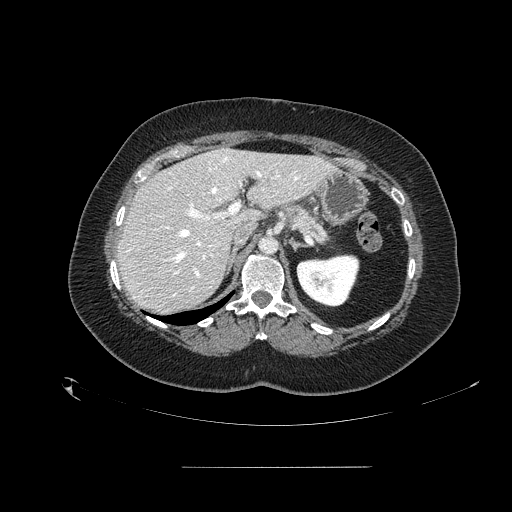
Computed tomography
Pancreatic tumor — [288,208,298,219].
Pancreas — [278,202,333,248].